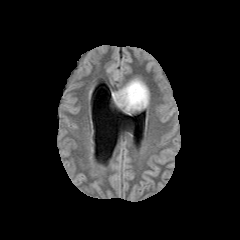
FLAIR magnetic resonance.
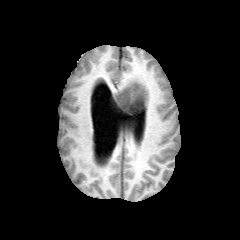
T1-weighted MR.
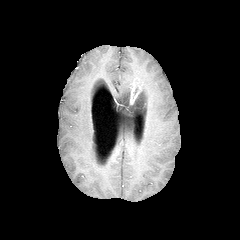
Same slice, post-contrast T1-weighted MR image.
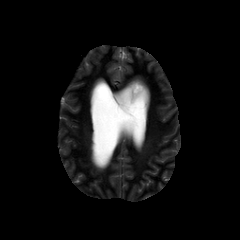
T2-weighted magnetic resonance of the same slice.
Brain
The edema is bounded by x1=111 y1=75 x2=151 y2=108. The enhancing tumor lies within x1=128 y1=79 x2=143 y2=106. The non-enhancing tumor core appears at x1=112 y1=93 x2=145 y2=114.